Image size 512x512 | Field of view 432x432 mm | Abdomen | CT slice | Slice 450/986 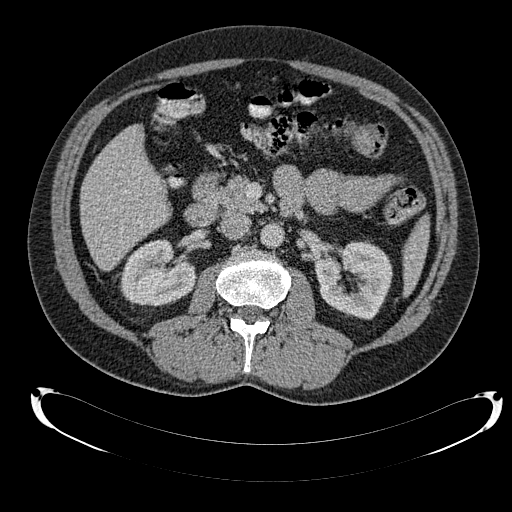 <segmentation>
  <kidney>[122, 240, 195, 305], [315, 242, 391, 318]</kidney>
  <liver>[79, 124, 168, 269]</liver>
</segmentation>